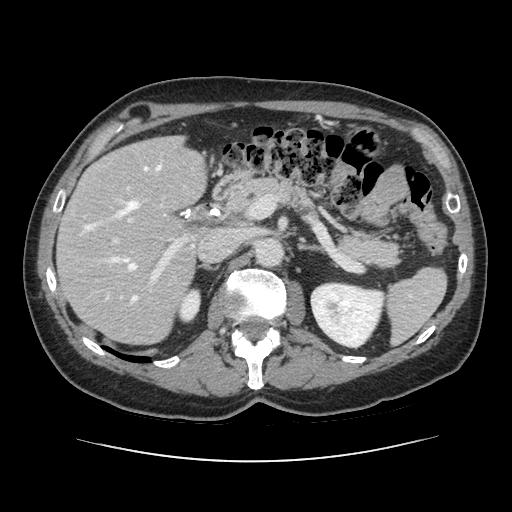
CT; Abdomen
pancreas:
  - left=229, top=178, right=311, bottom=212
  - left=341, top=237, right=399, bottom=267